Computed tomography 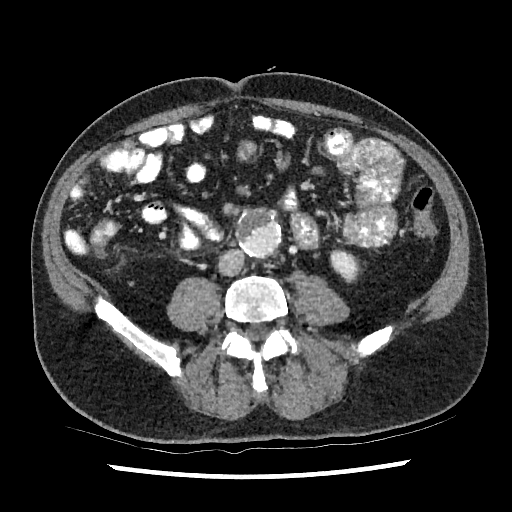

<segmentation>
  <kidney>l=338, t=260, r=356, b=279</kidney>
</segmentation>